CT; 512x512 px
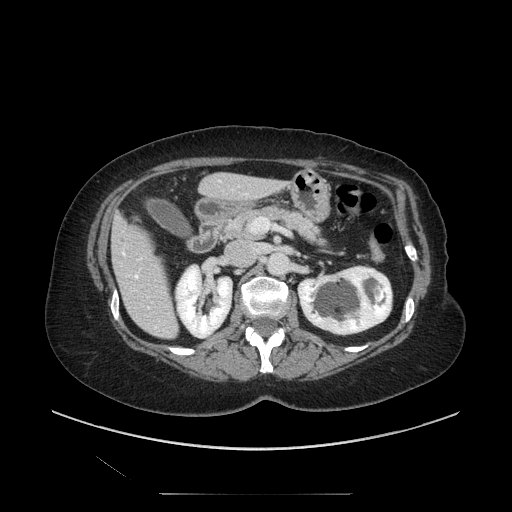
pancreas:
  - {"x1": 223, "y1": 206, "x2": 325, "y2": 246}